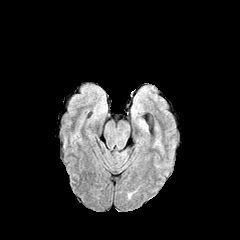
FLAIR MRI.
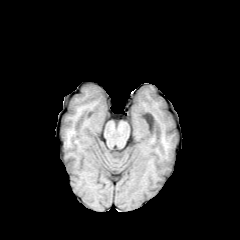
T1-weighted MR image.
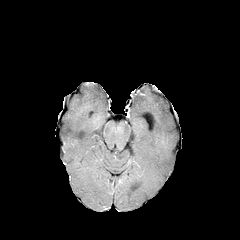
Post-contrast T1-weighted MR.
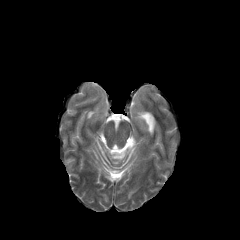
T2-weighted MR image.
Head
The edema lies within left=115, top=147, right=126, bottom=159.